Slice 109/155
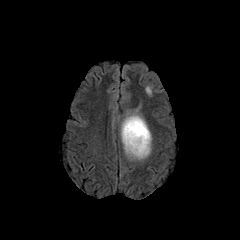
FLAIR MR.
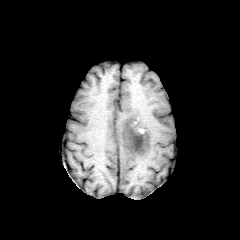
T1-weighted MR.
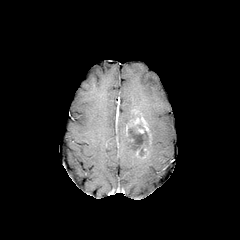
Post-contrast T1-weighted magnetic resonance.
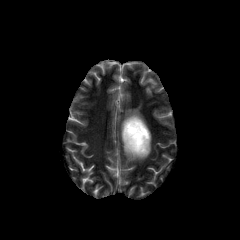
Same slice, T2-weighted magnetic resonance.
Enhancing tumor at (x1=124, y1=117, x2=150, y2=138).
Non-enhancing tumor core at (x1=123, y1=127, x2=150, y2=156).
Edema at (x1=116, y1=106, x2=151, y2=160).